Computed tomography, Abdomen
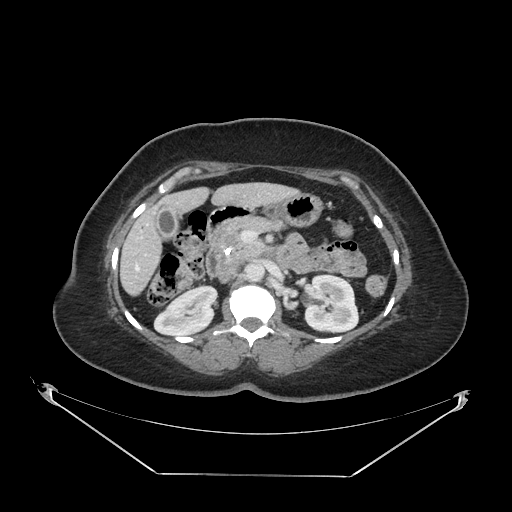 pancreatic tumor: (224,234,237,246) | pancreas: (215,216,286,281)